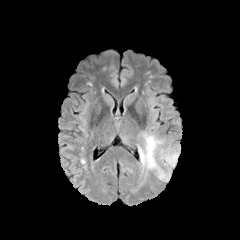
FLAIR MRI.
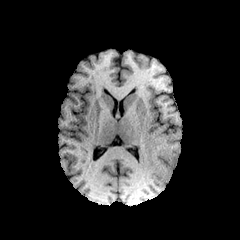
T1-weighted MR image of the same slice.
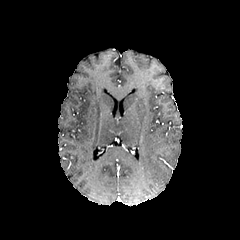
Post-contrast T1-weighted MR image.
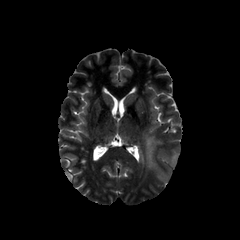
T2-weighted MR of the same slice.
Head
Annotated regions:
- edema: (158,170,170,183), (137,134,156,172), (165,153,178,166)